240x240 px, Field of view 240 mm wide, 1.00 mm slice spacing
FLAIR MRI.
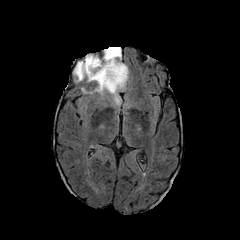
T1-weighted magnetic resonance.
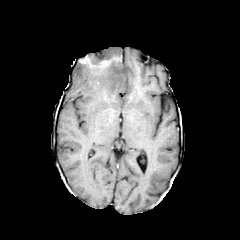
Post-contrast T1-weighted magnetic resonance.
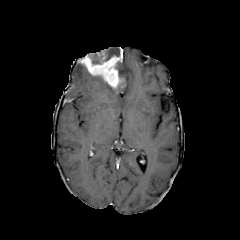
T2-weighted magnetic resonance.
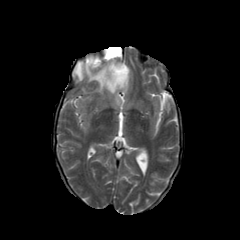
Edema at region(118, 62, 130, 82); region(73, 62, 127, 106).
Non-enhancing tumor core at region(106, 47, 119, 60); region(92, 50, 104, 63); region(116, 66, 127, 84).
Enhancing tumor at region(78, 48, 125, 88).